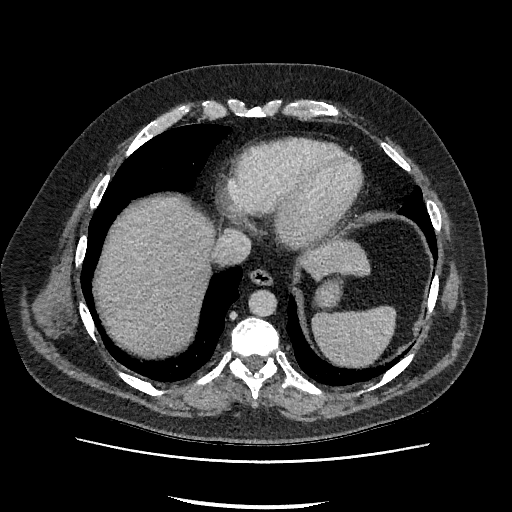
CT
Liver = [303,241,368,279], [97,196,212,355].